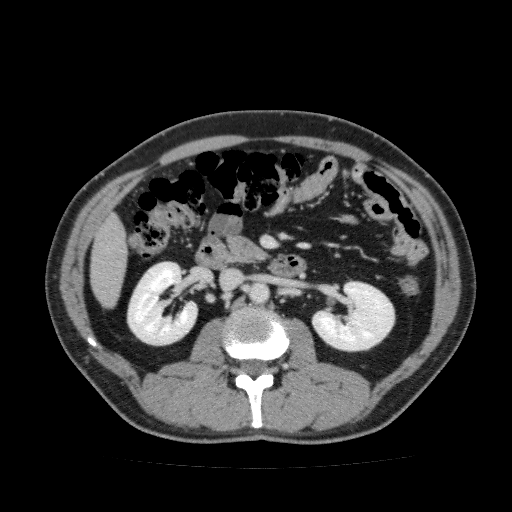
CT slice; Liver

2 kidney regions appear at box=[312, 282, 394, 350]; box=[128, 262, 196, 344]. The liver is at box=[89, 212, 127, 308].